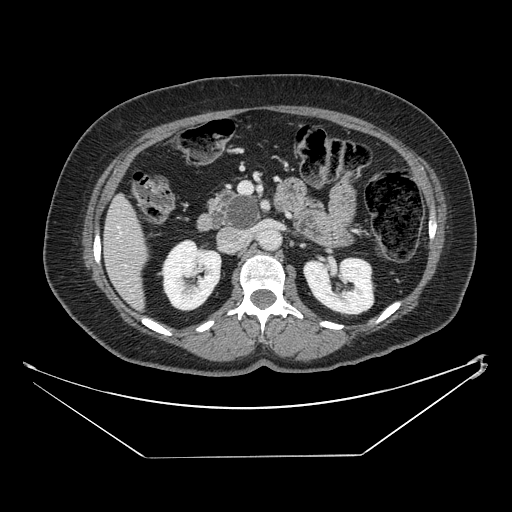

512x512 px. CT scan slice.
pancreas: [207, 186, 261, 232] | pancreatic tumor: [227, 197, 257, 229]